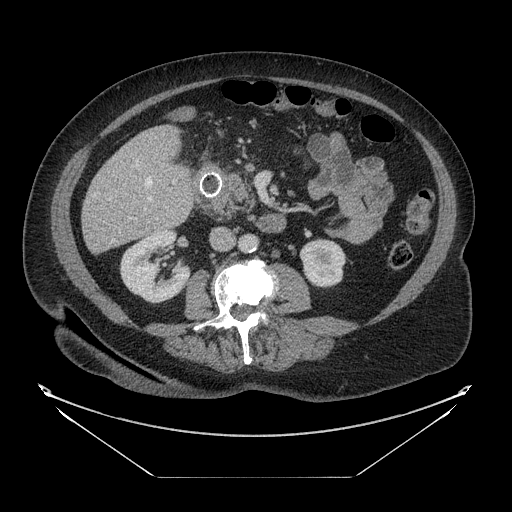

CT image

Annotated regions:
• pancreas: box(223, 174, 253, 218)